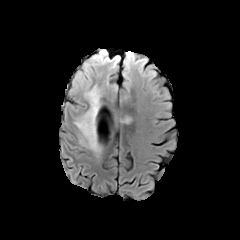
FLAIR MRI.
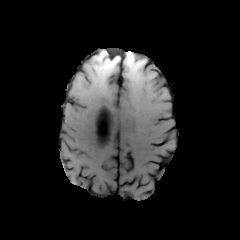
T1-weighted MR image of the same slice.
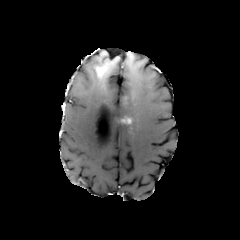
Same slice, post-contrast T1-weighted MRI.
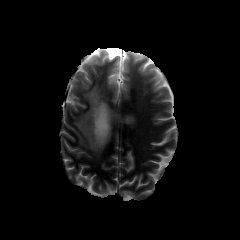
Same slice, T2-weighted MR.
3 edema regions appear at <bbox>74, 56, 101, 152</bbox>, <bbox>122, 53, 135, 79</bbox>, <bbox>107, 68, 117, 81</bbox>. The non-enhancing tumor core lies within <bbox>92, 51, 113, 71</bbox>. The enhancing tumor appears at <bbox>108, 60, 117, 69</bbox>.